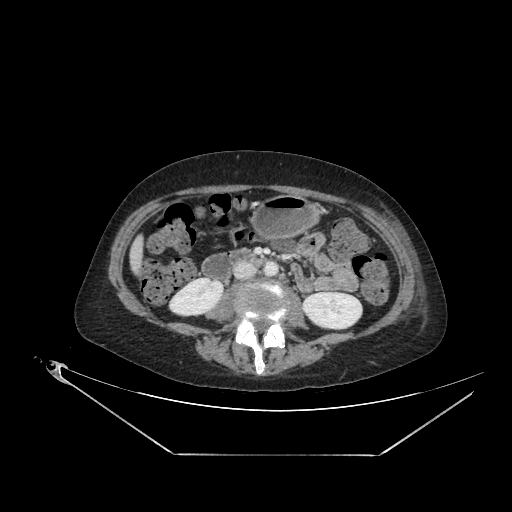
CT scan slice

Annotated regions:
* kidney: bbox=[170, 278, 222, 315]; bbox=[303, 292, 361, 328]
* liver: bbox=[127, 235, 144, 273]